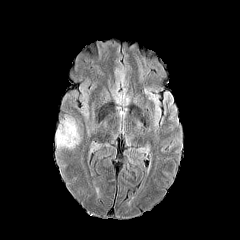
FLAIR magnetic resonance.
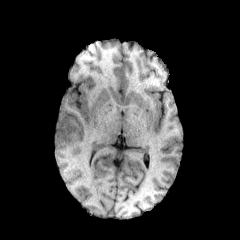
T1-weighted MR image.
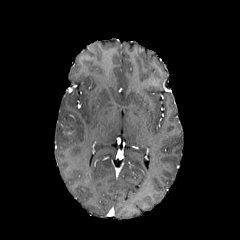
Post-contrast T1-weighted MR image.
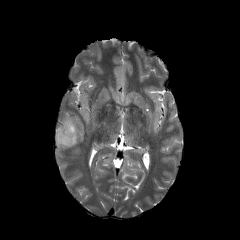
T2-weighted MR.
Image size 240x240, Brain
2 edema regions are bounded by left=55, top=116, right=79, bottom=148; left=79, top=85, right=89, bottom=105. The non-enhancing tumor core is bounded by left=61, top=126, right=74, bottom=137.